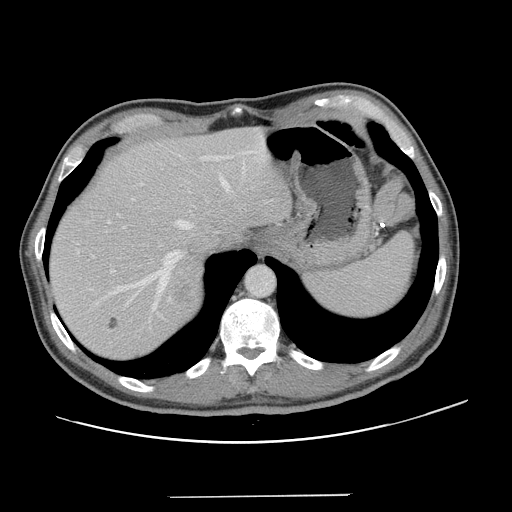
Image size 512x512 | CT scan slice
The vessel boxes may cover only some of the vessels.
12 hepatic vessel regions are located at (109, 251, 181, 293), (176, 220, 192, 228), (132, 198, 134, 200), (77, 250, 79, 253), (123, 226, 125, 228), (93, 256, 94, 257), (122, 293, 136, 309), (110, 269, 114, 272), (200, 154, 234, 160), (236, 150, 258, 154), (168, 297, 170, 301), (152, 302, 156, 310). The liver tumor is bounded by (174, 285, 190, 305).